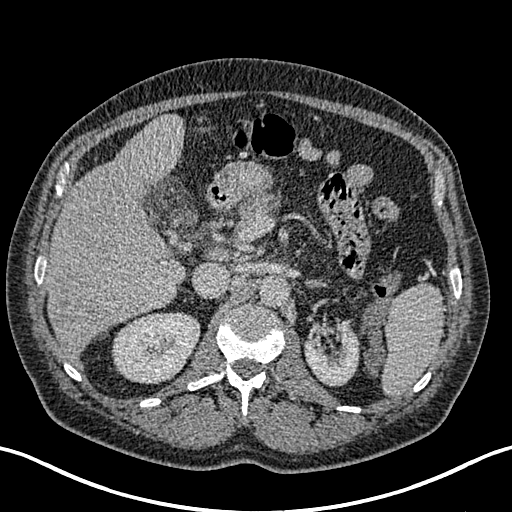

CT image.

Findings:
* liver: 47, 115, 185, 363
* hepatic lesion: 55, 278, 70, 305; 84, 307, 98, 321; 54, 312, 74, 322
* kidney: 113, 313, 199, 382; 305, 323, 358, 385